512x512; Computed tomography
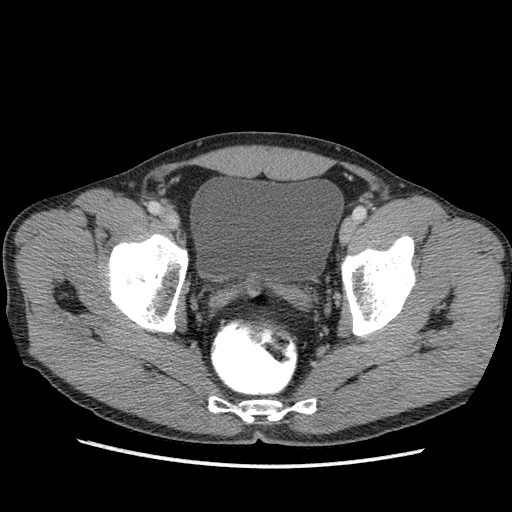
Annotated regions:
- urinary bladder: 190, 175, 343, 283